FLAIR MRI.
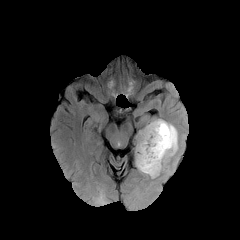
T1-weighted magnetic resonance.
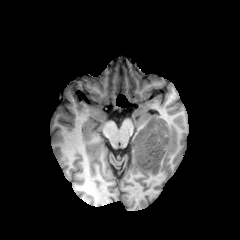
Post-contrast T1-weighted MR.
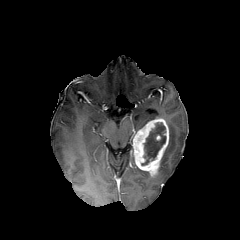
T2-weighted MR image.
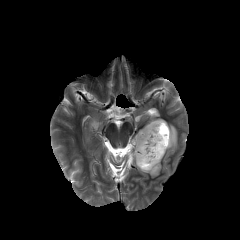
Head.
enhancing tumor: [x1=133, y1=119, x2=168, y2=177] | edema: [x1=151, y1=121, x2=178, y2=178] | non-enhancing tumor core: [x1=142, y1=122, x2=166, y2=165]